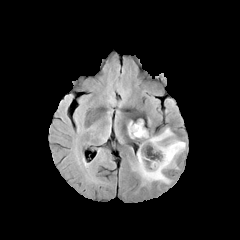
FLAIR MRI.
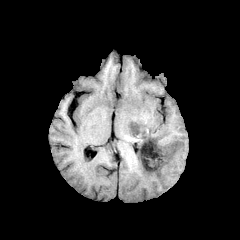
T1-weighted MR image of the same slice.
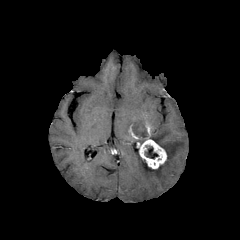
Post-contrast T1-weighted MRI.
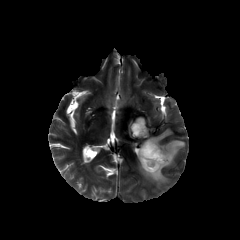
T2-weighted magnetic resonance of the same slice.
240x240 px
Segmented structures:
* non-enhancing tumor core: l=130, t=123, r=148, b=138; l=144, t=145, r=158, b=159
* enhancing tumor: l=129, t=125, r=138, b=138; l=138, t=125, r=166, b=168
* edema: l=137, t=128, r=186, b=182; l=128, t=119, r=144, b=131